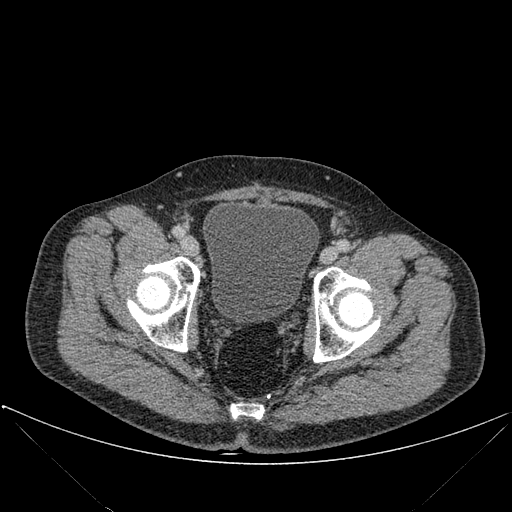
CT slice. Lower abdomen. Segmented structures:
• bone: rect(313, 267, 380, 362); rect(127, 257, 199, 351); rect(230, 403, 264, 419)
• urinary bladder: rect(202, 200, 318, 322)